Computed tomography

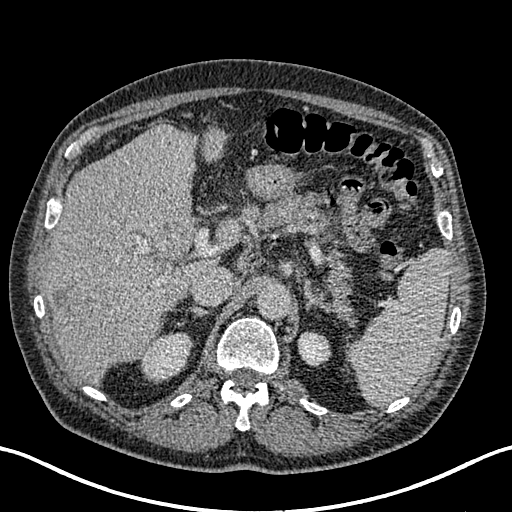

3 liver regions are located at bbox(216, 218, 240, 241); bbox(44, 124, 218, 383); bbox(203, 127, 224, 161). 3 focal liver lesion regions appear at bbox(152, 222, 189, 260); bbox(50, 281, 80, 332); bbox(159, 183, 168, 193). 2 kidney regions are located at bbox(143, 334, 190, 378); bbox(299, 333, 329, 364).